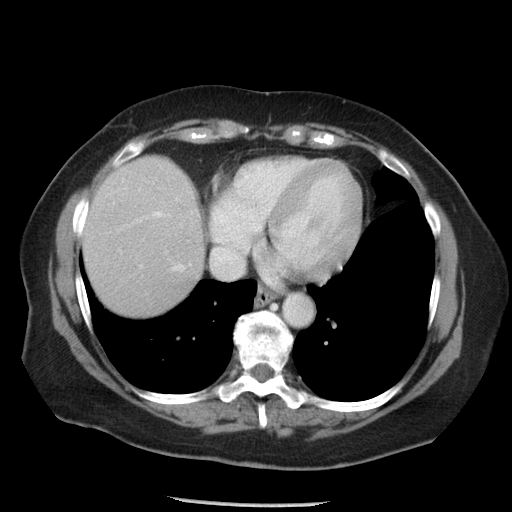
512x512. Liver. CT slice. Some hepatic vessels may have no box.
Hepatic vessel at (188,262,190,265), (152,211,163,216), (175,195,180,201), (169,259,184,270), (110,202,113,204), (125,187,126,188), (139,264,142,267), (167,178,168,180), (166,213,169,216).